Abdomen; CT scan slice; Slice 23 of 131; Image width 380 mm
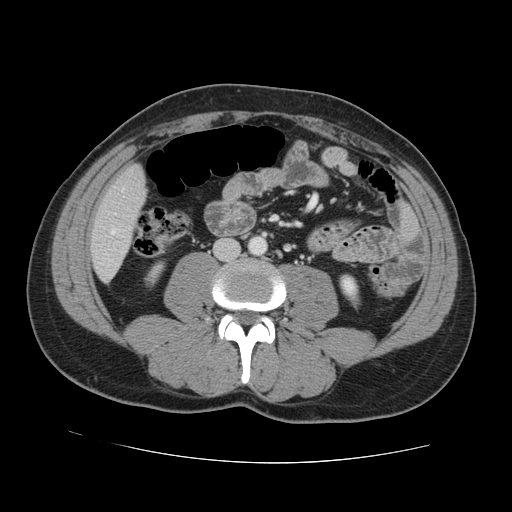

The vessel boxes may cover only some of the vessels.
- hepatic vessel: <bbox>111, 229, 118, 235</bbox>